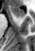

Image size 35x51, MR image, Hippocampus
anterior_hippocampus:
  - left=9, top=6, right=24, bottom=17